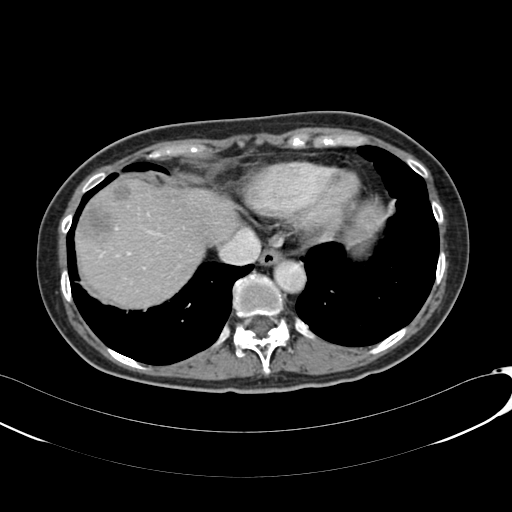
Computed tomography, Liver
Liver lesion: bbox=[112, 184, 131, 201]; bbox=[81, 207, 111, 237].
Liver: bbox=[76, 181, 238, 305].